Brain
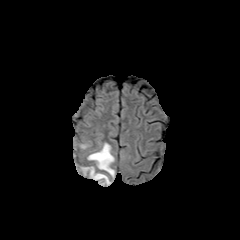
FLAIR MR image.
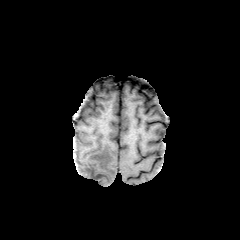
T1-weighted MR.
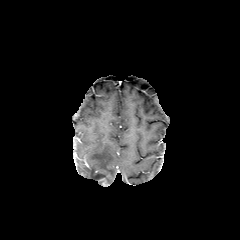
Post-contrast T1-weighted MRI.
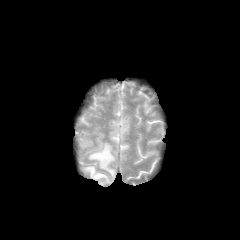
T2-weighted MR of the same slice.
The edema appears at [x1=80, y1=142, x2=115, y2=185].